FLAIR MR image.
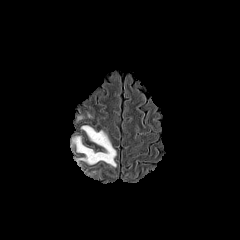
T1-weighted magnetic resonance.
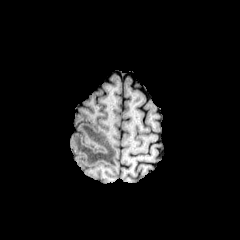
Post-contrast T1-weighted MR image.
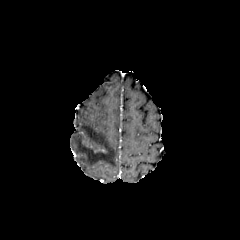
T2-weighted MRI.
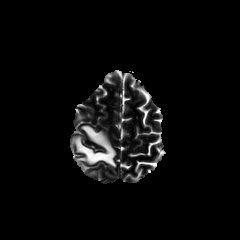
240x240 px
The edema is located at bbox=[73, 126, 116, 166].